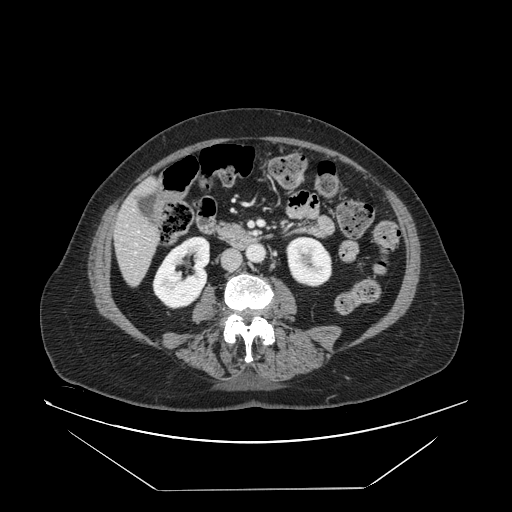 Abdomen; CT image
Findings:
• pancreas: 214 222 242 241